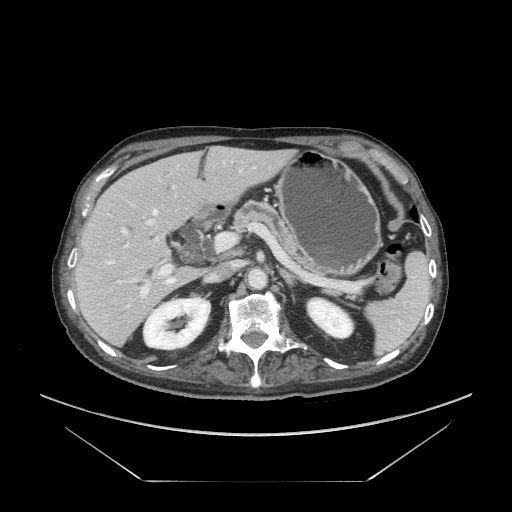

CT slice.
Segmented structures:
* pancreas: rect(234, 202, 318, 272)